CT scan slice

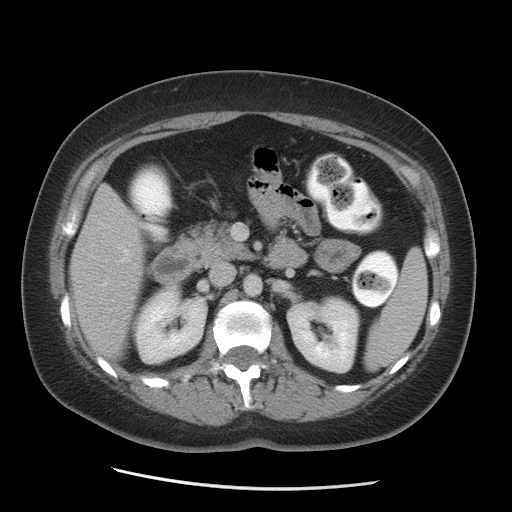 The liver is located at <box>71,184,143,357</box>. 2 kidney regions appear at <box>289,300,357,370</box>, <box>137,292,203,359</box>.